CT image. Field of view 382 mm wide, 0.70 mm slice spacing.
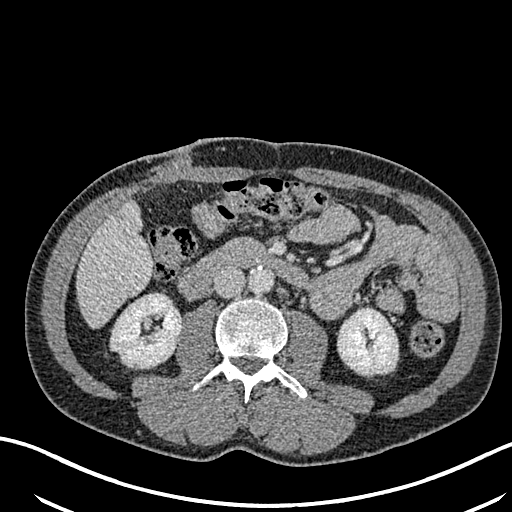 Annotated regions:
* liver: bbox(77, 202, 150, 326)
* hepatic lesion: bbox(115, 210, 124, 221)
* kidney: bbox(111, 294, 181, 367); bbox(338, 309, 397, 373)